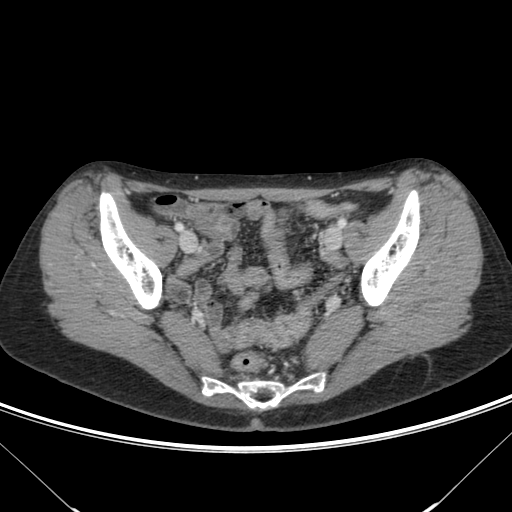 CT | Image size 512x512
colon tumor: x1=235, y1=307, x2=310, y2=348